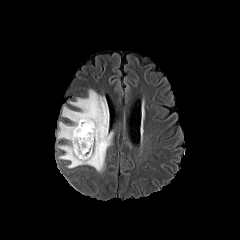
FLAIR MRI.
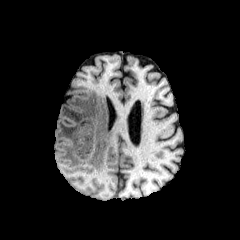
T1-weighted MR.
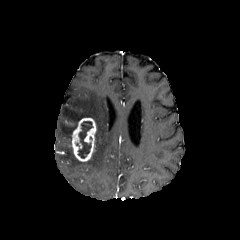
Same slice, post-contrast T1-weighted MR.
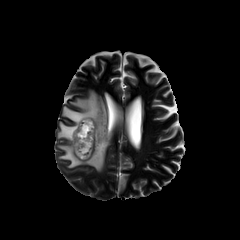
Same slice, T2-weighted MR image.
- edema: left=58, top=122, right=77, bottom=140; left=58, top=90, right=112, bottom=172
- enhancing tumor: left=70, top=117, right=97, bottom=162
- non-enhancing tumor core: left=75, top=121, right=93, bottom=158